Head | Image size 240x240
FLAIR magnetic resonance.
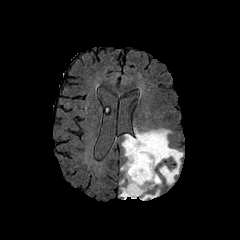
T1-weighted magnetic resonance.
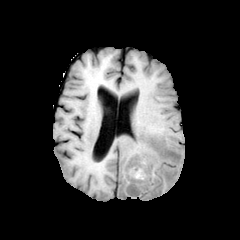
Post-contrast T1-weighted MRI.
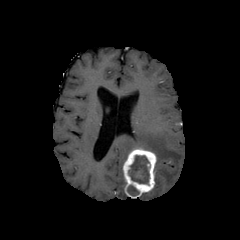
T2-weighted MRI.
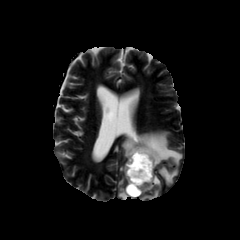
edema: [118,179,127,199], [140,173,162,200], [121,128,182,185] | enhancing tumor: [122,146,157,198] | non-enhancing tumor core: [131,156,148,183]